Field of view 457 mm wide, 3.00 mm slice spacing; Abdomen; Computed tomography; Slice 54/72

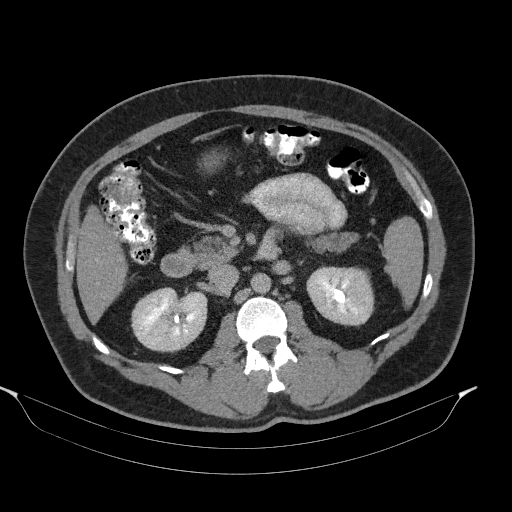 2 pancreas regions are bounded by region(311, 233, 358, 251); region(191, 233, 236, 269).